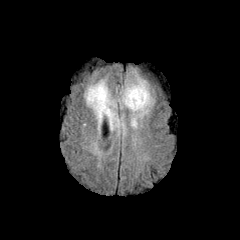
FLAIR MR image.
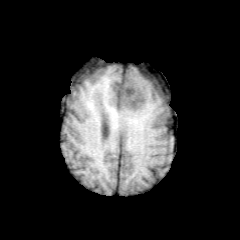
Same slice, T1-weighted MR.
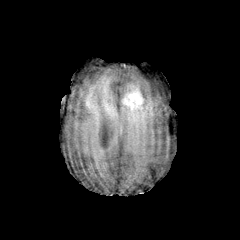
Post-contrast T1-weighted MRI of the same slice.
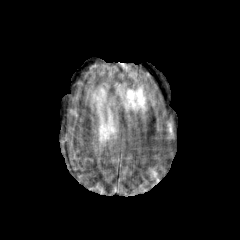
Same slice, T2-weighted magnetic resonance.
240x240; Brain
edema: 86 82 119 134, 132 80 151 114, 120 85 131 104 | enhancing tumor: 122 86 143 111